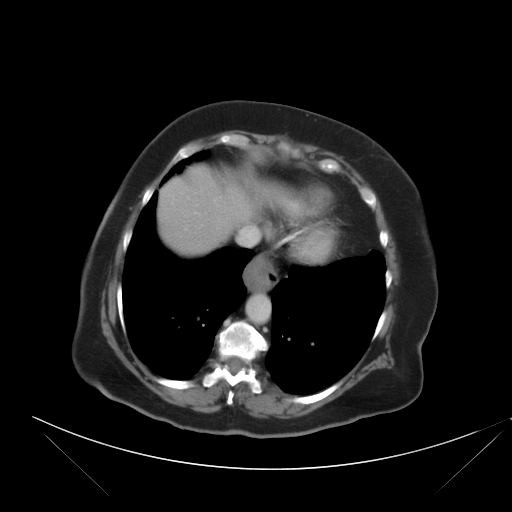 CT

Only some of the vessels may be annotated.
* hepatic vessel: <box>240,239,245,243</box>